Head
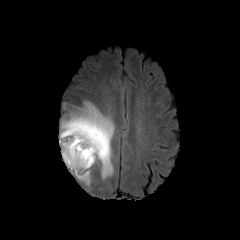
FLAIR MRI.
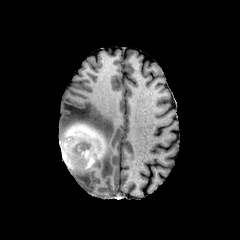
T1-weighted MR image of the same slice.
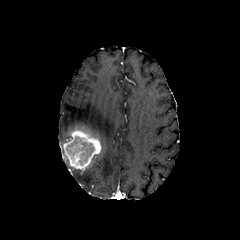
Post-contrast T1-weighted MR.
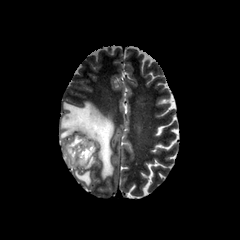
T2-weighted MRI.
Edema at 61:101:114:179, 77:171:90:185.
Enhancing tumor at 65:131:100:169.
Non-enhancing tumor core at 61:125:106:168.